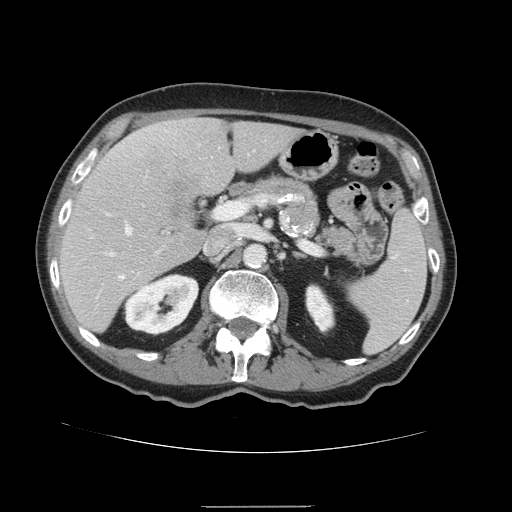

CT image
<segmentation>
  <spleen>345,209,427,352</spleen>
</segmentation>